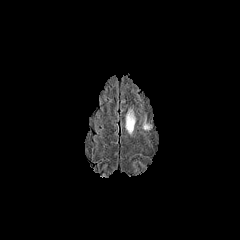
FLAIR MR.
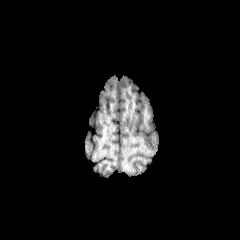
T1-weighted MR.
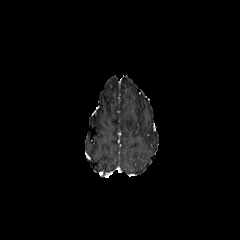
Post-contrast T1-weighted MR.
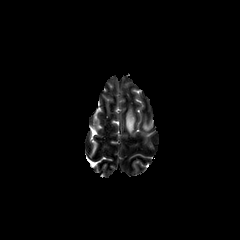
T2-weighted MR image.
Head
Findings:
* edema: box=[125, 113, 135, 132]